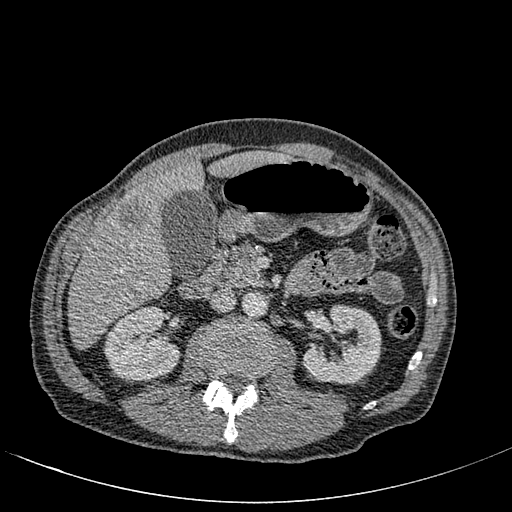
CT

Liver lesion: bounding box <bbox>118, 200, 148, 232</bbox>.
Liver: bounding box <bbox>209, 151, 289, 176</bbox>, <bbox>69, 162, 203, 349</bbox>.
Kidney: bounding box <bbox>104, 307, 179, 380</bbox>, <bbox>303, 305, 380, 383</bbox>.